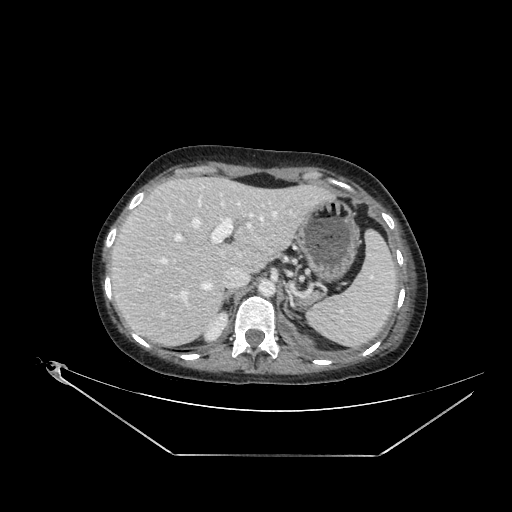
CT image
* liver: [112, 180, 318, 341]
* kidney: [205, 313, 226, 339]